Slice index 39; Image size 512x512; CT image
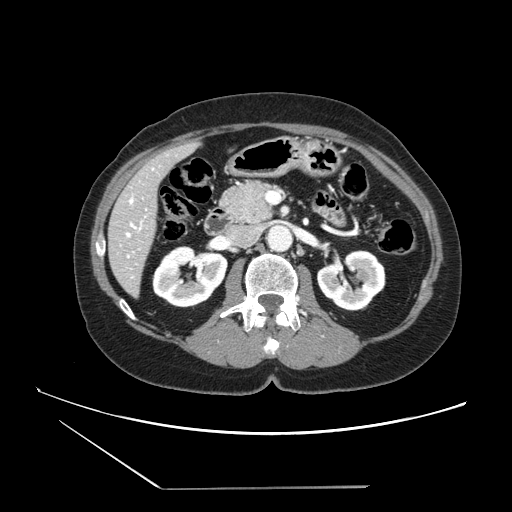

Pancreas: bounding box l=221, t=182, r=272, b=222.